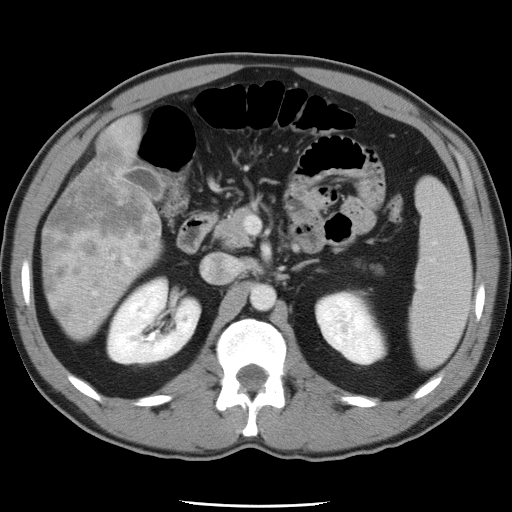

CT | Abdomen
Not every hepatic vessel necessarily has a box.
<segmentation>
  <hepatic_vessel>[x1=125, y1=258, x2=128, y2=264]</hepatic_vessel>
</segmentation>